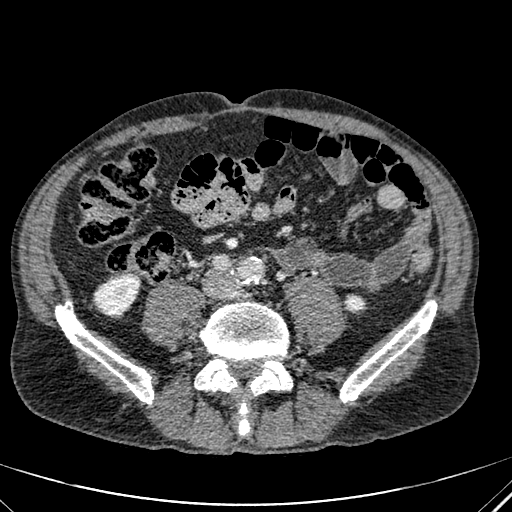
Abdomen. CT image.
kidney: box(346, 296, 363, 309); box(95, 275, 138, 314)